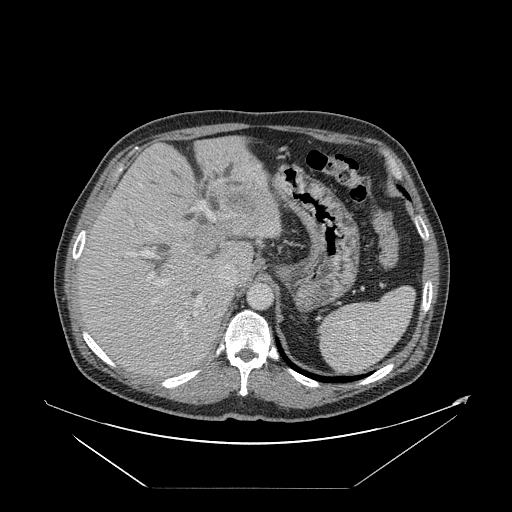
Abdomen; 512x512 px; CT scan slice
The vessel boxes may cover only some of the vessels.
Annotated regions:
- liver tumor: bbox(197, 182, 265, 242)
- hepatic vessel: bbox(139, 248, 158, 258); bbox(209, 184, 214, 189); bbox(178, 322, 184, 326); bbox(125, 252, 137, 257); bbox(149, 229, 158, 233); bbox(130, 221, 131, 223); bbox(192, 294, 202, 315); bbox(185, 329, 187, 333); bbox(211, 262, 237, 286); bbox(147, 273, 169, 286); bbox(219, 179, 224, 181); bbox(187, 201, 210, 216); bbox(183, 335, 187, 340); bbox(151, 297, 160, 303); bbox(139, 184, 141, 186)